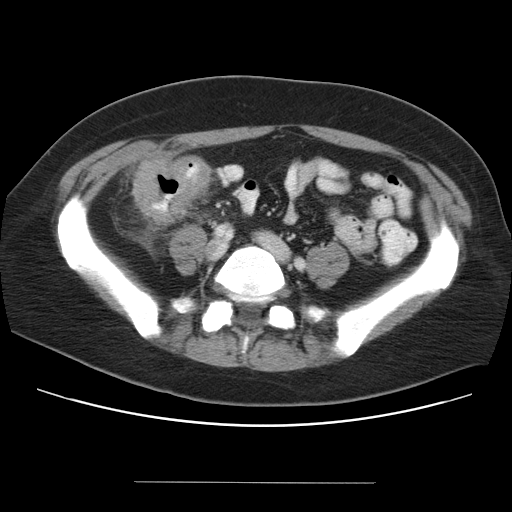

Computed tomography; 512x512 px
<segmentation>
  <colon_tumor>l=134, t=156, r=208, b=222</colon_tumor>
</segmentation>